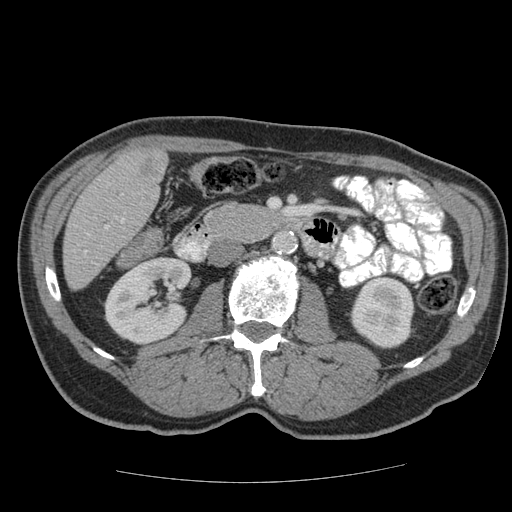
Abdomen. Computed tomography. 512x512 px.
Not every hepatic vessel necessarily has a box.
<segmentation>
  <liver_tumor>x1=143, y1=157, x2=157, y2=176</liver_tumor>
  <hepatic_vessel>x1=105, y1=226, x2=107, y2=229; x1=84, y1=251, x2=85, y2=254</hepatic_vessel>
</segmentation>